Head. Field of view 240x240 mm.
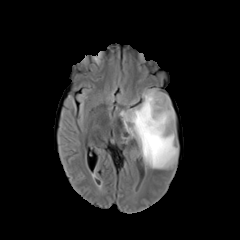
FLAIR MRI.
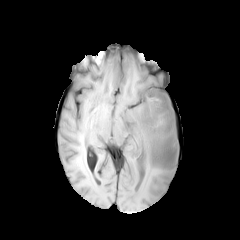
T1-weighted MR image.
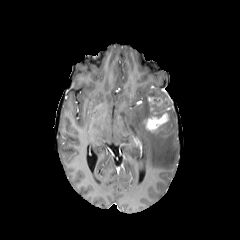
Post-contrast T1-weighted MR image.
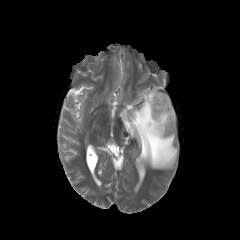
T2-weighted MR.
{
  "edema": [
    "116:87:178:172"
  ],
  "non-enhancing_tumor_core": [
    "140:88:174:132"
  ],
  "enhancing_tumor": [
    "146:113:168:130"
  ]
}